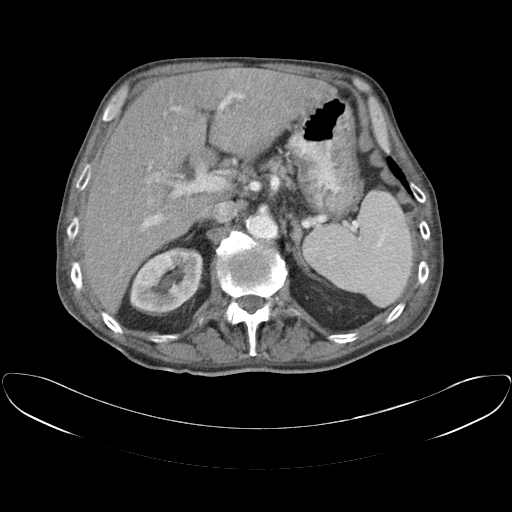
512x512. Abdomen. CT slice.
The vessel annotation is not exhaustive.
hepatic_vessel:
  - (left=250, top=102, right=252, bottom=104)
  - (left=201, top=119, right=202, bottom=120)
  - (left=166, top=205, right=172, bottom=206)
  - (left=219, top=91, right=243, bottom=108)
  - (left=148, top=164, right=151, bottom=169)
  - (left=171, top=106, right=186, bottom=112)
  - (left=170, top=173, right=225, bottom=203)
  - (left=219, top=115, right=224, bottom=119)
  - (left=140, top=212, right=168, bottom=230)
  - (left=164, top=138, right=167, bottom=140)
  - (left=246, top=76, right=250, bottom=88)
  - (left=147, top=200, right=152, bottom=201)
  - (left=219, top=123, right=221, bottom=125)
  - (left=156, top=177, right=158, bottom=180)